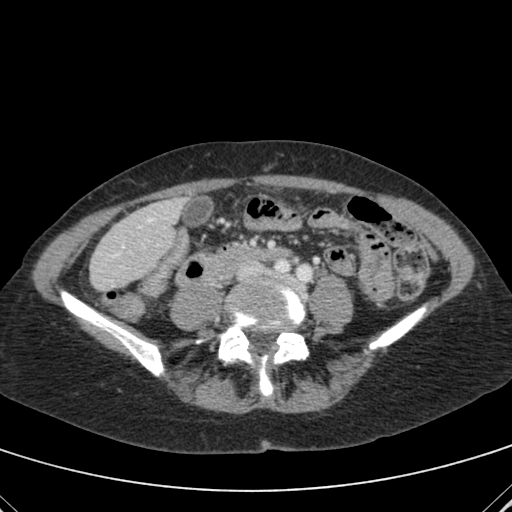

CT
Liver — [90, 197, 186, 290].